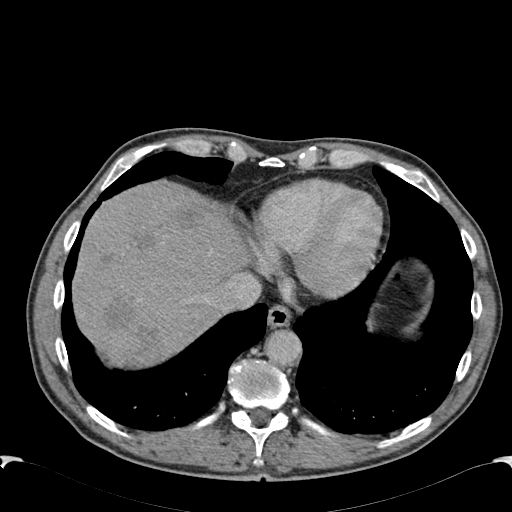

CT. Focal liver lesion at left=135, top=233, right=154, bottom=248; left=103, top=299, right=134, bottom=326; left=138, top=327, right=164, bottom=358; left=176, top=204, right=203, bottom=228; left=102, top=256, right=109, bottom=263.
Liver at left=73, top=180, right=249, bottom=364.